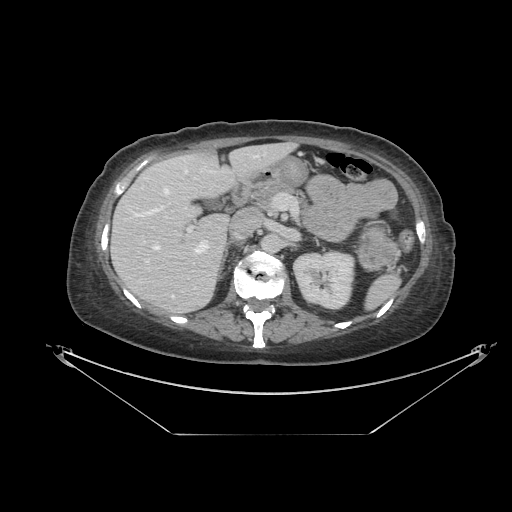
CT slice
The pancreatic tumor lies within [357, 225, 399, 270]. 2 pancreas regions are bounded by [356, 225, 372, 255], [251, 180, 297, 212].